512x512. CT scan slice. Slice 35 of 129.
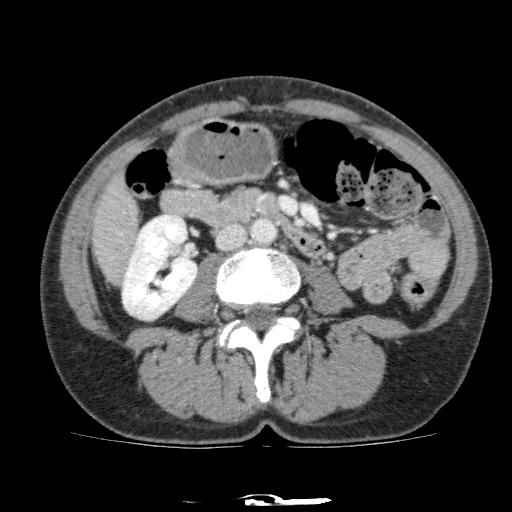

The kidney is located at [122, 215, 196, 318]. The liver is bounded by [91, 173, 139, 286].